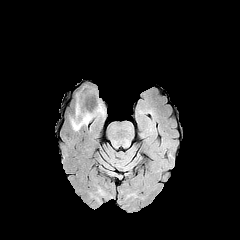
FLAIR MRI.
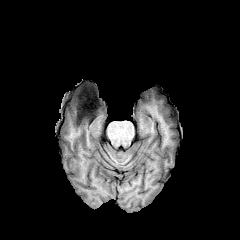
T1-weighted magnetic resonance.
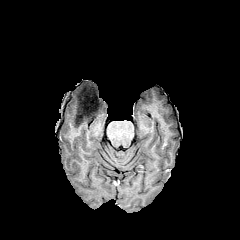
Same slice, post-contrast T1-weighted MR image.
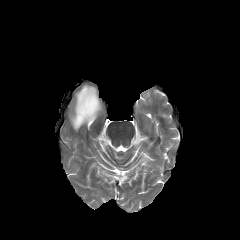
T2-weighted MR of the same slice.
Image size 240x240
non-enhancing_tumor_core:
  - bbox=[77, 112, 93, 122]
edema:
  - bbox=[70, 99, 104, 130]